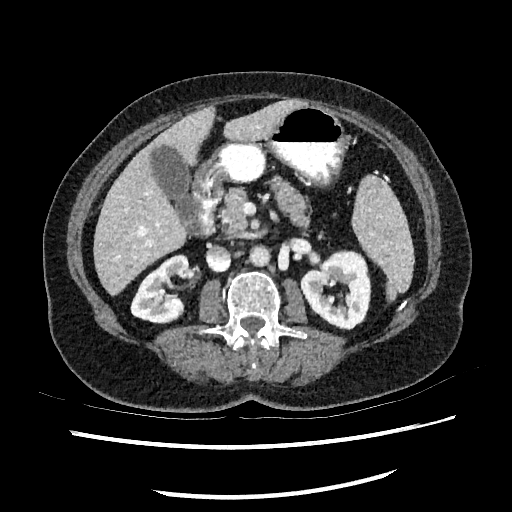 CT scan slice. kidney: (301, 252, 369, 328), (131, 256, 187, 322) | liver: (223, 99, 300, 141), (94, 106, 214, 295)